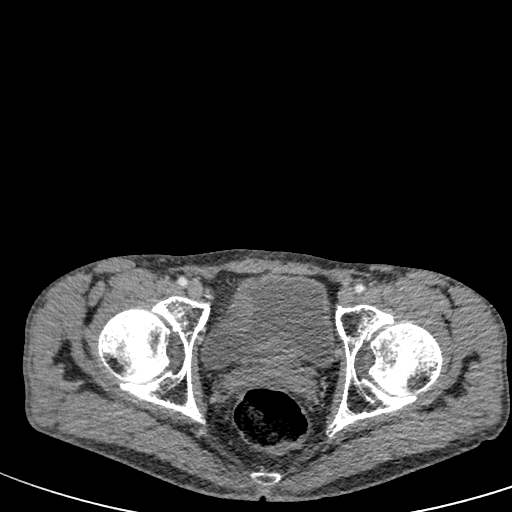
CT, Pelvis
Annotated regions:
- urinary bladder: left=201, top=273, right=334, bottom=370